MRI slice, Image width 33 mm

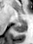
• posterior hippocampus: rect(15, 21, 26, 32)